Medial temporal lobe. Magnetic resonance. 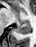

* posterior hippocampus: [x1=17, y1=21, x2=30, y2=33]